FLAIR MRI.
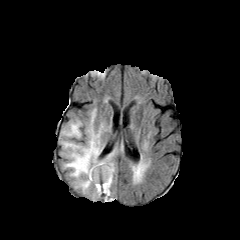
T1-weighted MRI.
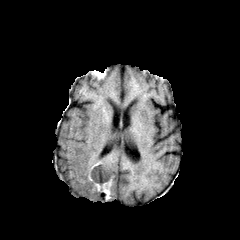
Post-contrast T1-weighted MR.
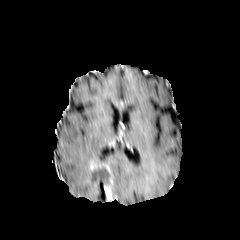
T2-weighted magnetic resonance.
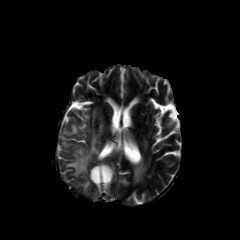
Head
Annotated regions:
- enhancing tumor: bbox(104, 183, 110, 199); bbox(90, 162, 111, 182)
- edema: bbox(60, 109, 122, 200); bbox(136, 165, 143, 175)
- non-enhancing tumor core: bbox(90, 167, 109, 195)